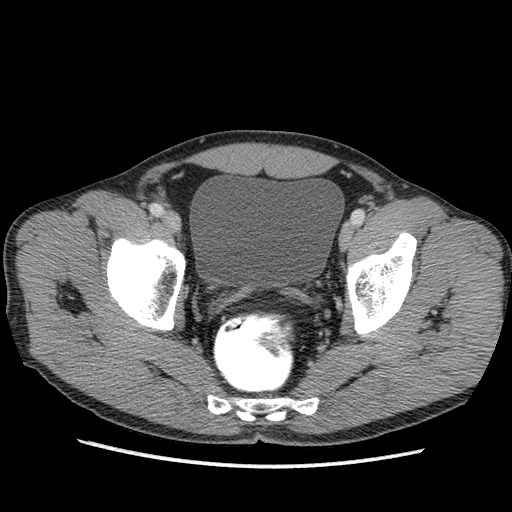
CT scan slice

urinary bladder: (left=190, top=174, right=344, bottom=288)